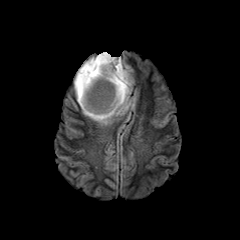
FLAIR MR.
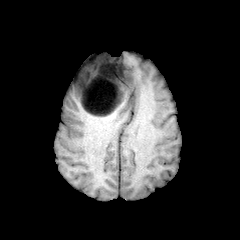
T1-weighted MRI.
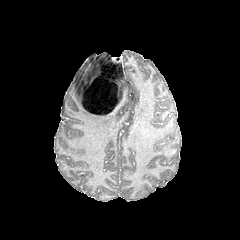
Post-contrast T1-weighted MRI.
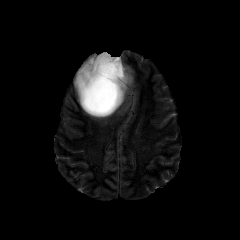
T2-weighted MR.
Image size 240x240. Head.
The enhancing tumor is at bbox(111, 58, 125, 67). The non-enhancing tumor core appears at bbox(81, 56, 131, 115). The edema is bounded by bbox(74, 52, 133, 123).